Slice 119/155
FLAIR MR.
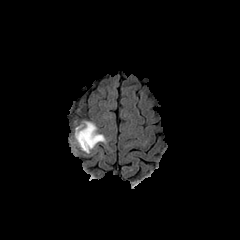
T1-weighted MR image.
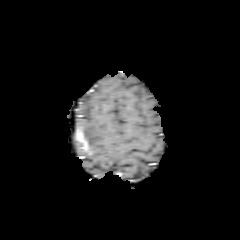
Post-contrast T1-weighted MRI.
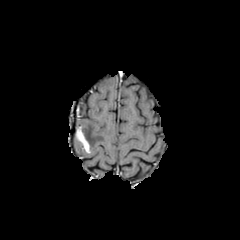
T2-weighted MR image.
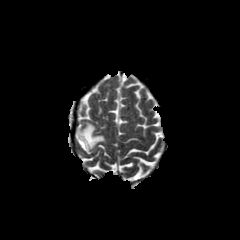
{"non-enhancing_tumor_core": ["(left=82, top=131, right=91, bottom=147)"], "edema": ["(left=74, top=121, right=105, bottom=151)"], "enhancing_tumor": ["(left=76, top=127, right=90, bottom=153)"]}